Field of view 240x240 mm, Head
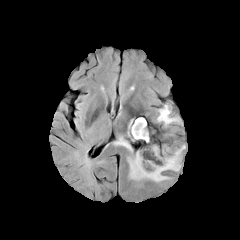
FLAIR MRI.
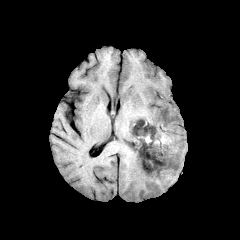
T1-weighted MRI of the same slice.
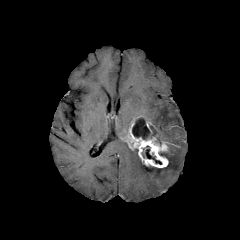
Post-contrast T1-weighted MR.
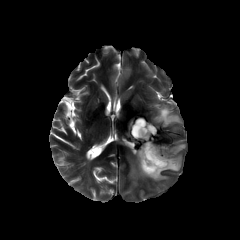
T2-weighted magnetic resonance.
enhancing tumor: [128, 120, 168, 167] | edema: [128, 144, 185, 181], [155, 103, 180, 126], [113, 137, 133, 151] | non-enhancing tumor core: [132, 117, 155, 140], [141, 159, 162, 171], [141, 145, 161, 164]